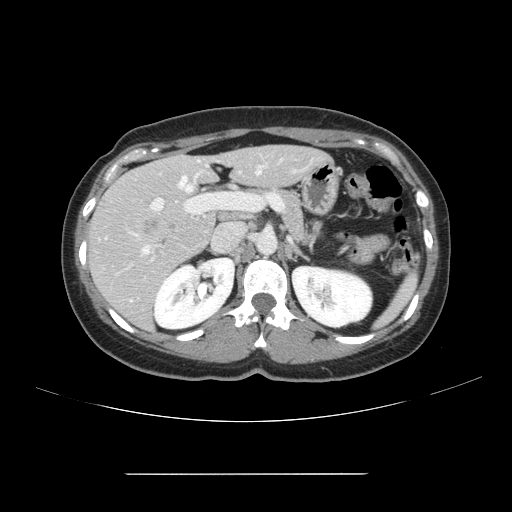
CT scan slice
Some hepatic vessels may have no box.
Hepatic vessel: bounding box 150:199:162:209, 265:165:266:167, 179:176:186:188, 195:175:196:178, 256:166:261:173, 143:247:149:253.
Liver tumor: bounding box 141:219:156:235.